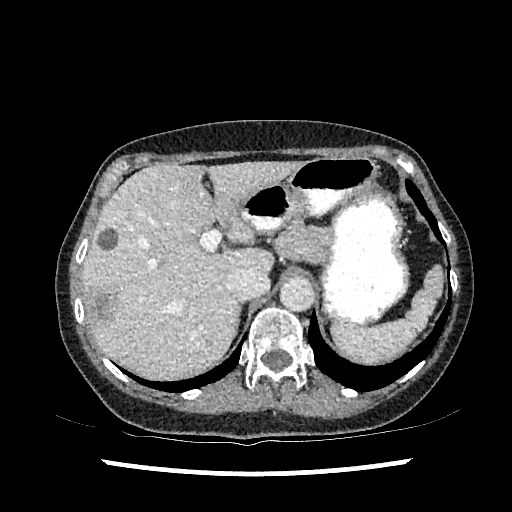 Computed tomography.

Liver lesion — region(98, 228, 117, 250); region(85, 285, 116, 325).
Liver — region(83, 162, 296, 377).